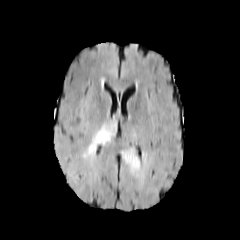
FLAIR magnetic resonance.
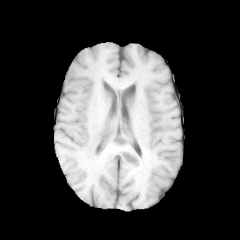
T1-weighted MR image of the same slice.
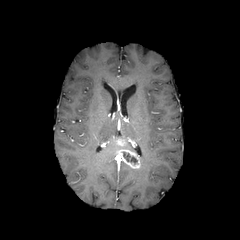
Post-contrast T1-weighted magnetic resonance.
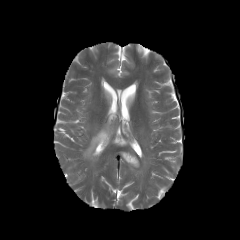
T2-weighted MRI.
Head
Segmented structures:
* non-enhancing tumor core: (122,151,137,165)
* enhancing tumor: (115,138,126,145), (118,148,141,168)
* edema: (83,124,114,157)